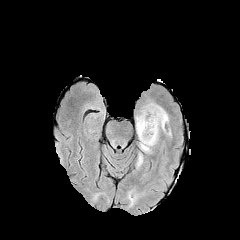
FLAIR MRI.
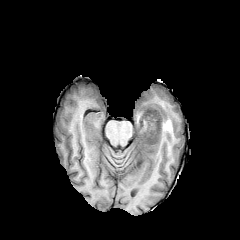
T1-weighted MR.
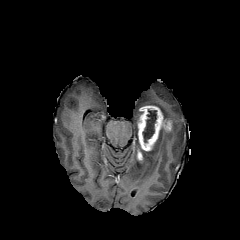
Same slice, post-contrast T1-weighted MRI.
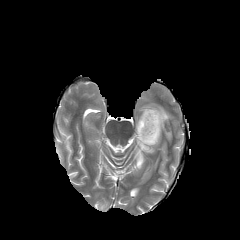
Same slice, T2-weighted magnetic resonance.
Brain | 240x240 px
Annotated regions:
* edema: box(147, 103, 168, 120); box(136, 154, 144, 169)
* non-enhancing tumor core: box(161, 117, 173, 128); box(142, 108, 157, 143)
* enhancing tumor: box(138, 106, 162, 150)